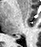
Magnetic resonance. Medial temporal lobe.
{"posterior_hippocampus": ["bbox(15, 37, 17, 38)"]}